512x512 px; Computed tomography; Abdomen; Image width 376 mm

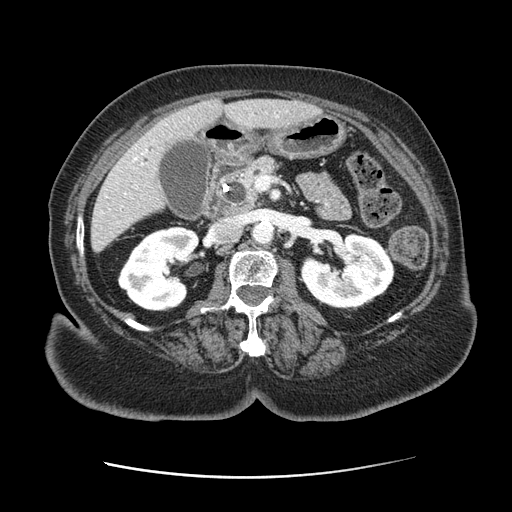 Pancreas: bounding box bbox=[217, 156, 282, 203].